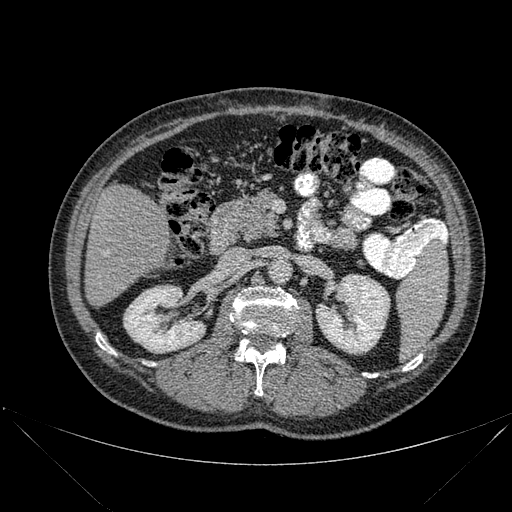

CT image, 512x512
Annotated regions:
- kidney: 316, 274, 389, 353; 124, 286, 205, 352
- liver: 84, 184, 170, 306
- bone: 230, 287, 298, 335; 235, 339, 285, 395; 363, 373, 377, 377; 96, 333, 115, 354; 403, 354, 422, 370